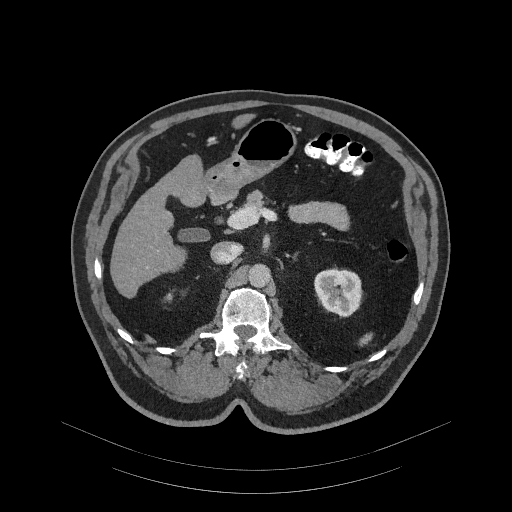
512x512 px, CT scan slice, Abdomen

The pancreas is at 245,191,264,207.